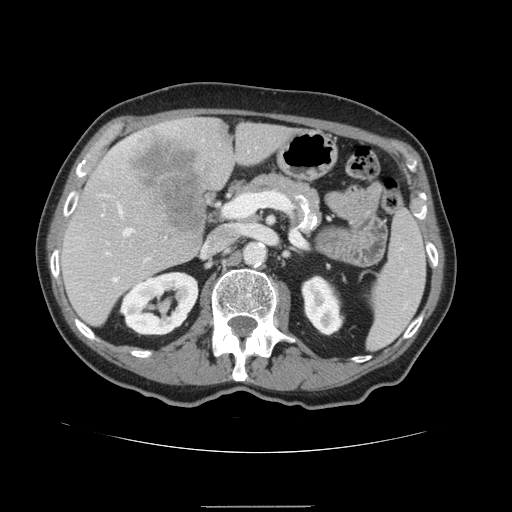
512x512 | Computed tomography | Abdomen
The spleen is at l=369, t=211, r=425, b=348.